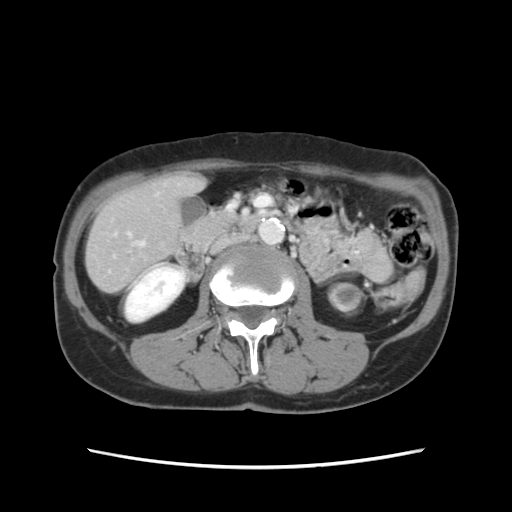 CT image. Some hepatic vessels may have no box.
Hepatic vessel: bbox(128, 233, 130, 236); bbox(138, 242, 142, 245).